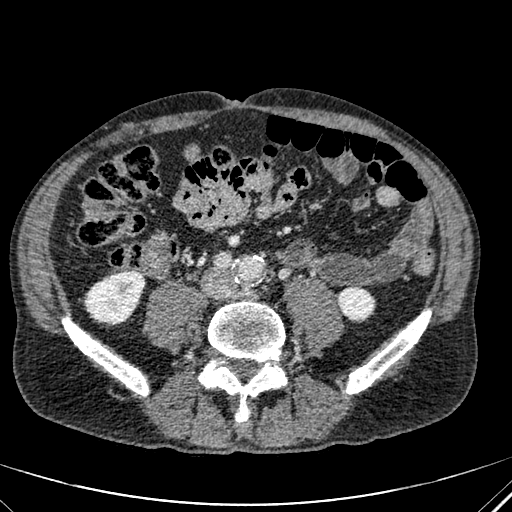
Abdomen. CT.
{"kidney": ["339,288,373,318", "86,272,144,323"]}